512x512 | Liver | Computed tomography
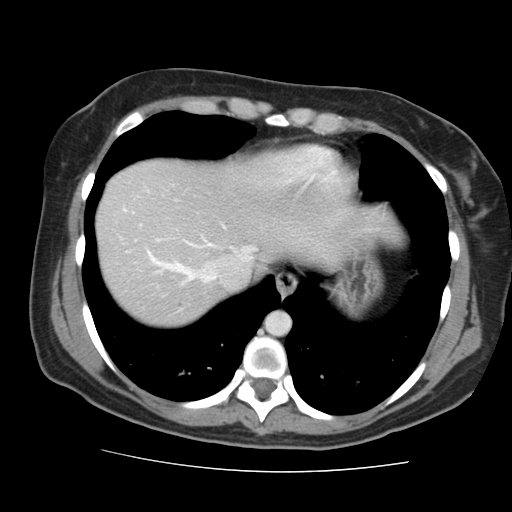

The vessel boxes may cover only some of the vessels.
<segmentation>
  <hepatic_vessel>204 276 213 281, 148 252 196 279</hepatic_vessel>
</segmentation>